FLAIR MRI.
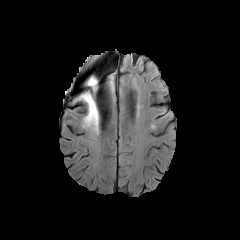
T1-weighted magnetic resonance.
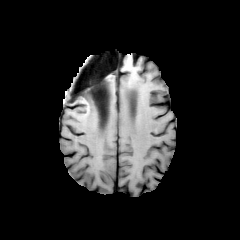
Post-contrast T1-weighted MR image.
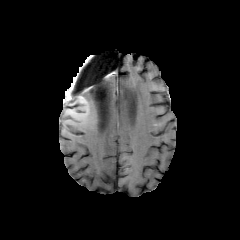
T2-weighted MRI.
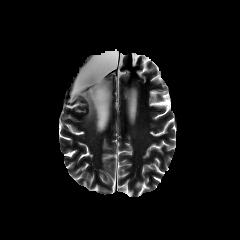
240x240
Findings:
• edema: (74, 76, 105, 134), (108, 77, 113, 93), (84, 91, 93, 103)
• non-enhancing tumor core: (78, 86, 91, 98), (70, 96, 93, 109), (92, 92, 97, 109)